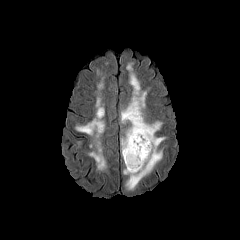
FLAIR MR image.
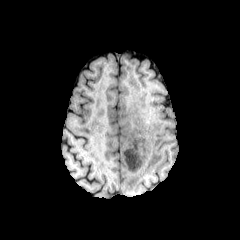
Same slice, T1-weighted magnetic resonance.
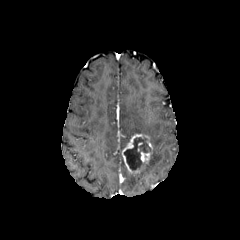
Post-contrast T1-weighted magnetic resonance of the same slice.
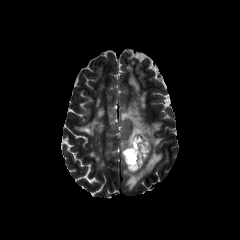
T2-weighted MR image of the same slice.
240x240
Non-enhancing tumor core at l=124, t=137, r=151, b=172.
Edema at l=75, t=98, r=104, b=152; l=121, t=74, r=164, b=189; l=89, t=153, r=105, b=170.
Enhancing tumor at l=122, t=133, r=152, b=173.